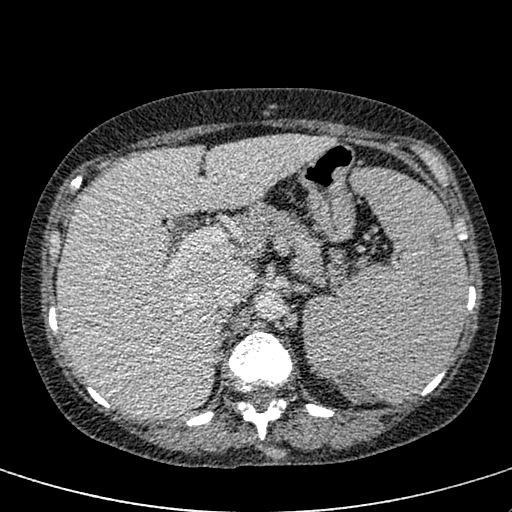

Computed tomography.

liver:
  - [58,136,335,419]